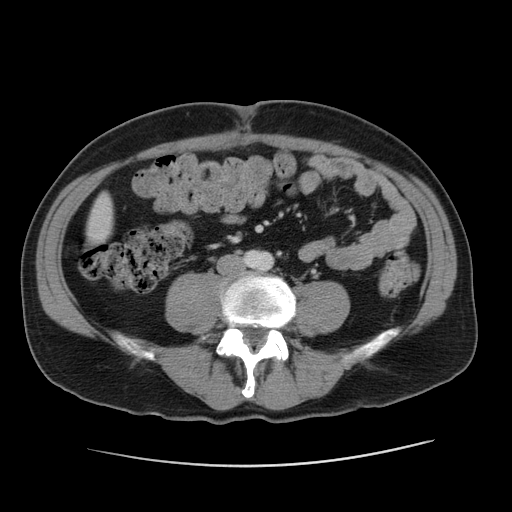 Computed tomography; Abdomen
Segmented structures:
- liver: box(90, 195, 112, 238)